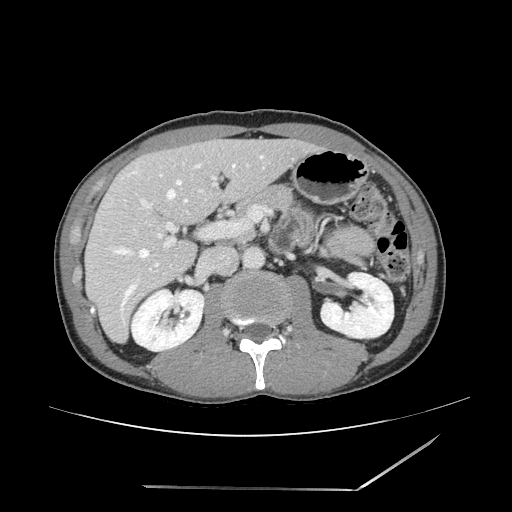 Computed tomography. Abdomen. Image size 512x512. 3 pancreas regions are bounded by box=[327, 235, 361, 264]; box=[237, 185, 297, 215]; box=[240, 228, 253, 240].